FLAIR MR image.
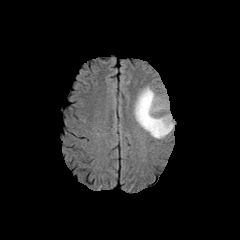
T1-weighted MR image.
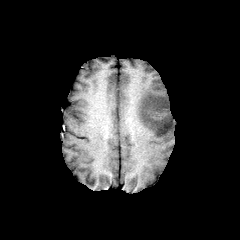
Post-contrast T1-weighted magnetic resonance.
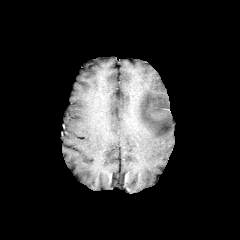
T2-weighted MR image.
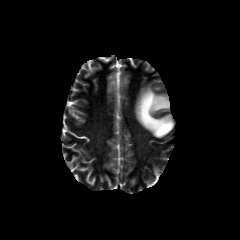
Brain
{"edema": ["[x1=134, y1=85, x2=174, y2=139]"]}